Brain
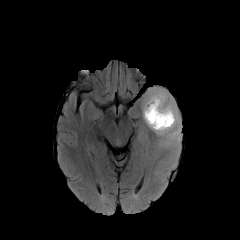
FLAIR MRI.
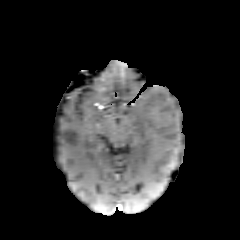
T1-weighted MR.
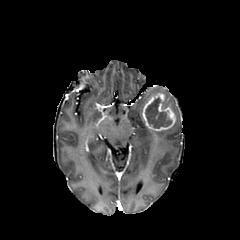
Post-contrast T1-weighted MRI of the same slice.
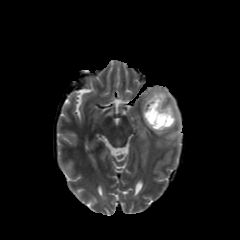
T2-weighted MR image.
Enhancing tumor — l=142, t=92, r=175, b=130.
Edema — l=140, t=86, r=182, b=165.
Non-enhancing tumor core — l=146, t=98, r=171, b=128; l=163, t=96, r=171, b=108.